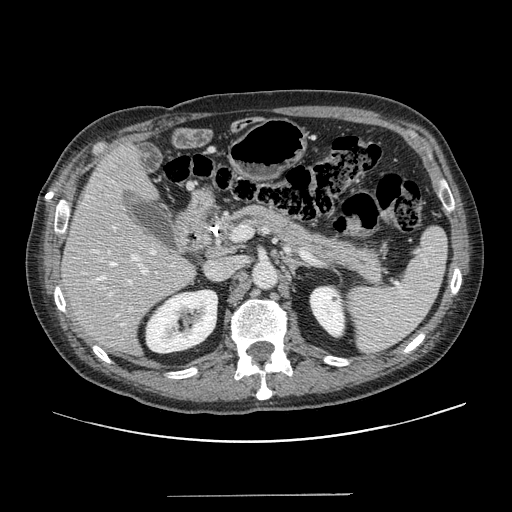
Abdomen, CT image
<segmentation>
  <pancreas><box>192,204,386,286</box></pancreas>
</segmentation>